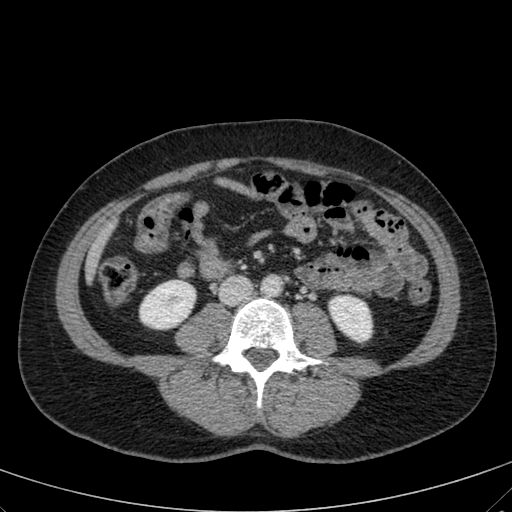

Image size 512x512. CT image.
{"liver": [{"x1": 86, "y1": 221, "x2": 115, "y2": 284}], "kidney": [{"x1": 330, "y1": 296, "x2": 371, "y2": 341}, {"x1": 140, "y1": 281, "x2": 194, "y2": 328}]}